FLAIR magnetic resonance.
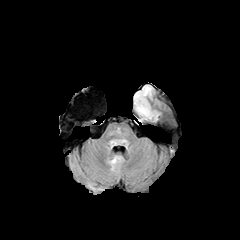
T1-weighted MRI.
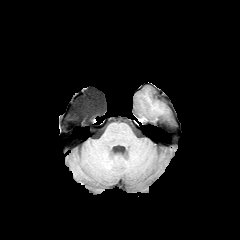
Post-contrast T1-weighted MRI.
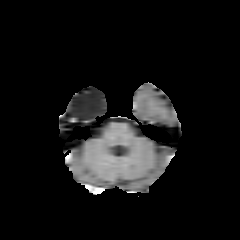
T2-weighted MR image.
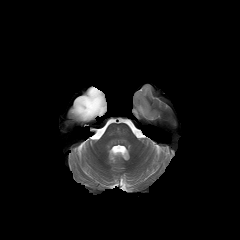
The edema lies within <bbox>138, 106, 149, 117</bbox>.